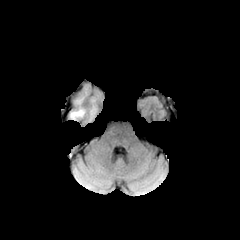
FLAIR MR image.
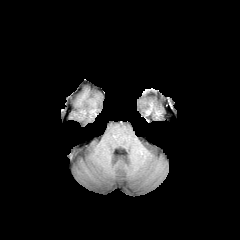
T1-weighted MR.
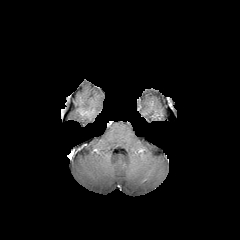
Same slice, post-contrast T1-weighted MRI.
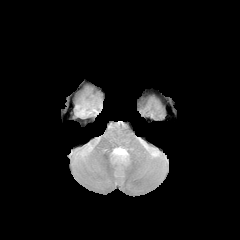
T2-weighted MRI.
240x240 px, Brain
edema: <bbox>72, 108, 86, 117</bbox>